Field of view 240 mm wide, 1.00 mm slice spacing | 240x240 px | Head
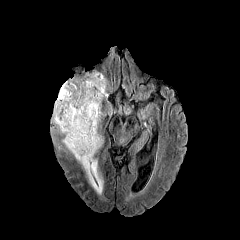
FLAIR magnetic resonance.
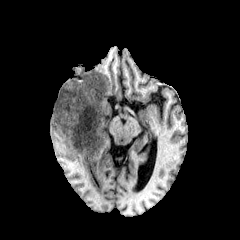
Same slice, T1-weighted magnetic resonance.
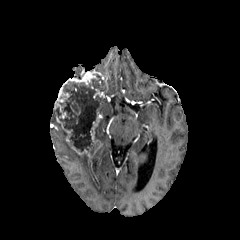
Post-contrast T1-weighted MR image of the same slice.
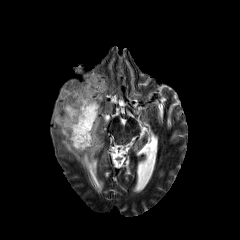
T2-weighted MRI.
Enhancing tumor: bounding box 54,84,69,118; 90,113,102,144; 93,89,104,98; 69,72,104,85.
Non-enhancing tumor core: bounding box 51,74,107,155.
Edema: bounding box 62,139,103,194.